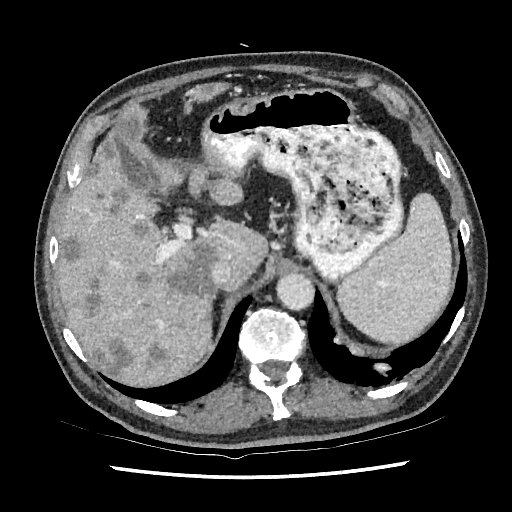
512x512. CT scan slice.

liver:
  - (106,103,182,189)
  - (184,81,228,115)
  - (190,165,242,204)
  - (57,147,267,386)
hepatic_lesion:
  - (132,224,147,236)
  - (105,337,131,376)
  - (136,269,152,285)
  - (109,189,129,215)
  - (199,307,211,326)
  - (66,242,78,263)
  - (100,138,115,159)
  - (96,350,105,363)
  - (167,243,216,295)
  - (85,162,99,180)
  - (177,320,191,330)
  - (114,114,140,137)
  - (85,278,101,317)
  - (148,343,166,364)